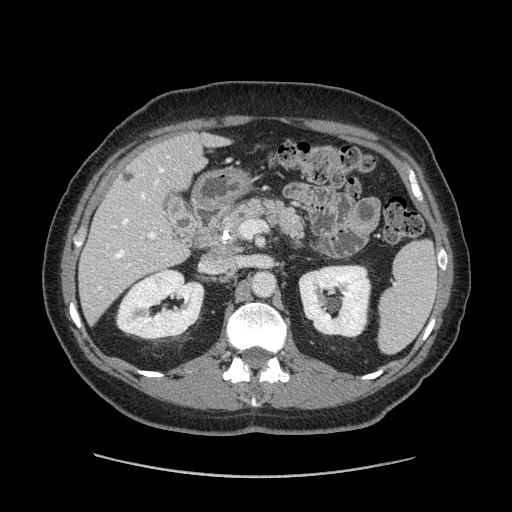 Computed tomography

pancreas: <box>224,198,304,240</box>